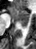 MR; Medial temporal lobe; Image size 36x49

Anterior hippocampus: bounding box 9,6,29,22.
Posterior hippocampus: bounding box 20,23,27,27.